Image size 512x512 | CT image | Liver | Field of view 435 mm wide, 4.00 mm slice spacing

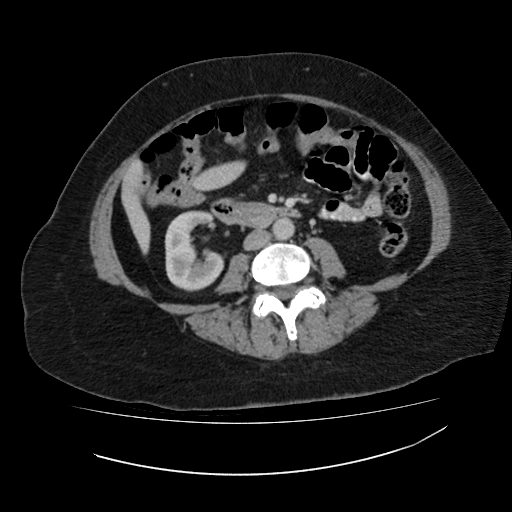

<segmentation>
  <kidney>box(166, 211, 223, 290)</kidney>
  <liver>box(193, 163, 243, 190); box(122, 161, 149, 252)</liver>
</segmentation>